MR. Cardiac. Slice 76/130. Image width 400 mm. 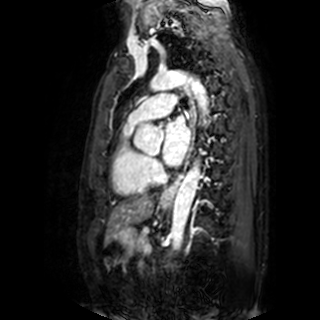 The left atrium is at [163,115,190,165].